CT image 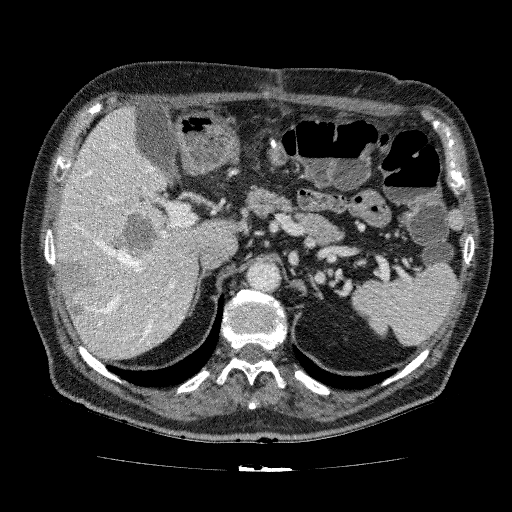

Liver — (x1=54, y1=105, x2=240, y2=359).
Hepatic lesion — (x1=164, y1=311, x2=175, y2=323), (x1=105, y1=210, x2=162, y2=259), (x1=56, y1=256, x2=97, y2=320).